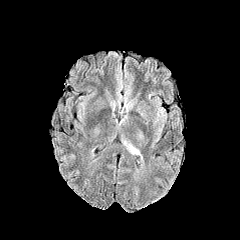
FLAIR MR.
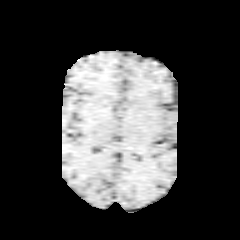
T1-weighted MR image.
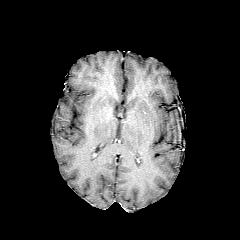
Same slice, post-contrast T1-weighted magnetic resonance.
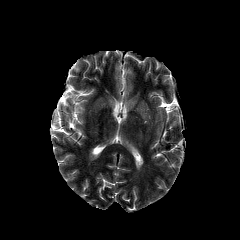
T2-weighted MR.
edema:
  - <bbox>123, 139, 141, 155</bbox>
  - <bbox>119, 88, 134, 114</bbox>
  - <bbox>117, 115, 127, 128</bbox>